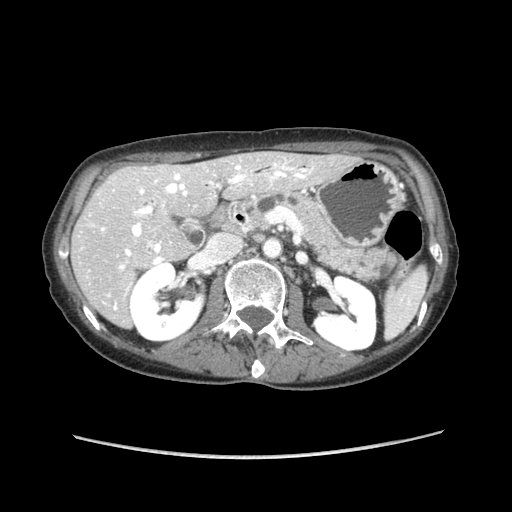

Image size 512x512. CT scan slice.
<segmentation>
  <pancreas>x1=227 y1=190 x2=387 y2=280</pancreas>
</segmentation>